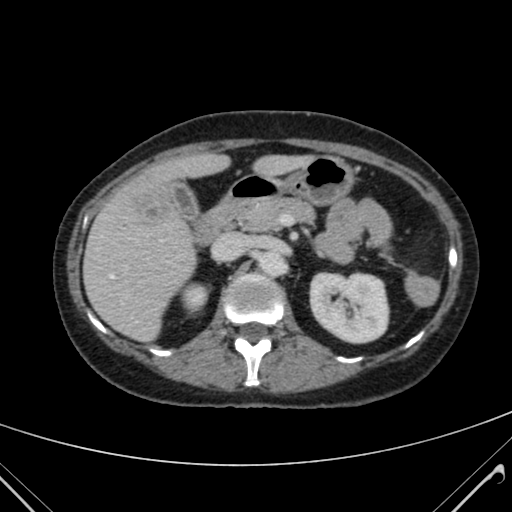 512x512 px | Abdomen | CT scan slice

Kidney: (left=188, top=290, right=203, bottom=302), (left=311, top=275, right=387, bottom=341).
Hepatic lesion: (left=131, top=183, right=174, bottom=225).
Liver: (left=82, top=152, right=226, bottom=341), (left=254, top=156, right=298, bottom=174).